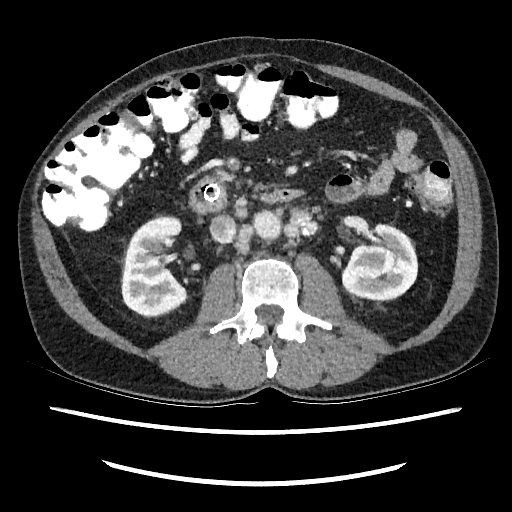
CT scan slice. Image size 512x512. Abdomen.
Kidney: bounding box 343 225 417 299, 122 218 188 314.